FLAIR MR image.
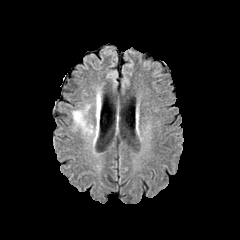
T1-weighted magnetic resonance.
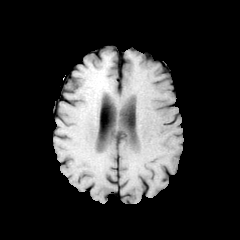
Post-contrast T1-weighted magnetic resonance.
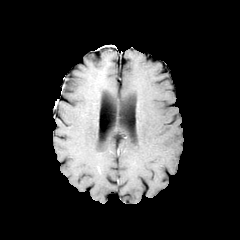
T2-weighted MR.
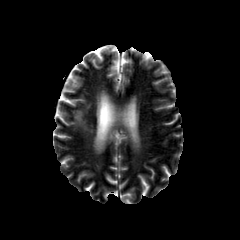
Brain. 240x240.
Annotated regions:
* edema: bbox=[73, 91, 101, 137]